Head; Slice index 112
FLAIR MR image.
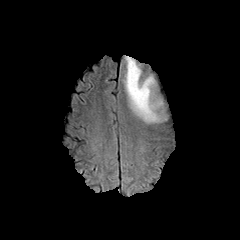
T1-weighted MRI.
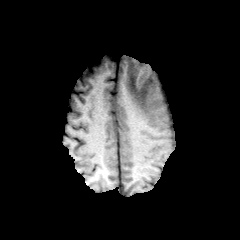
Post-contrast T1-weighted MRI.
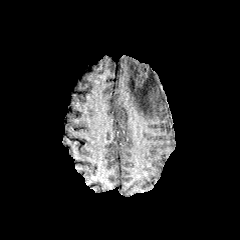
T2-weighted magnetic resonance.
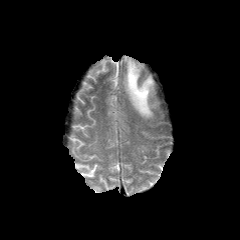
- edema: left=123, top=55, right=161, bottom=121